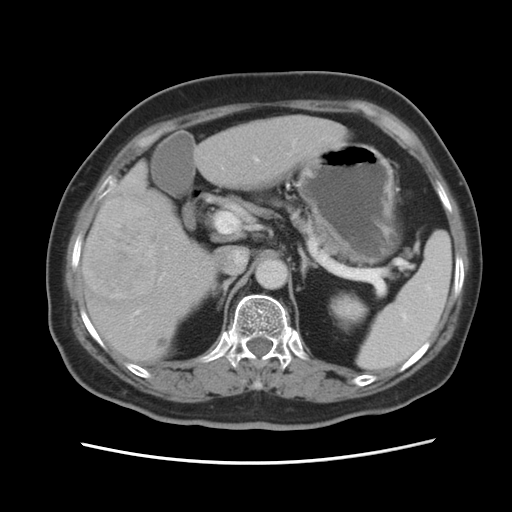 CT image; Abdomen

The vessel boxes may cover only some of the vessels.
The liver tumor is bounded by (x1=83, y1=198, x2=160, y2=299). 3 hepatic vessel regions appear at (x1=255, y1=157, x2=258, y2=161), (x1=160, y1=273, x2=165, y2=279), (x1=134, y1=310, x2=139, y2=314).